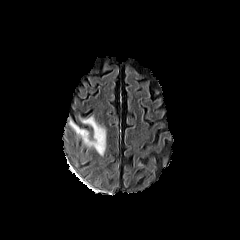
FLAIR MRI.
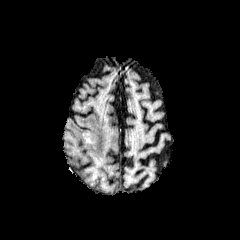
T1-weighted magnetic resonance of the same slice.
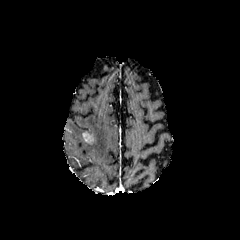
Post-contrast T1-weighted MR.
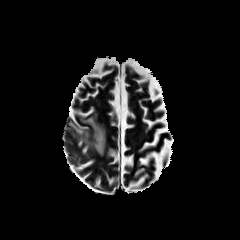
T2-weighted MR image.
Brain
The enhancing tumor is located at l=82, t=131, r=94, b=144. 2 edema regions appear at l=79, t=115, r=106, b=154; l=68, t=119, r=89, b=137.